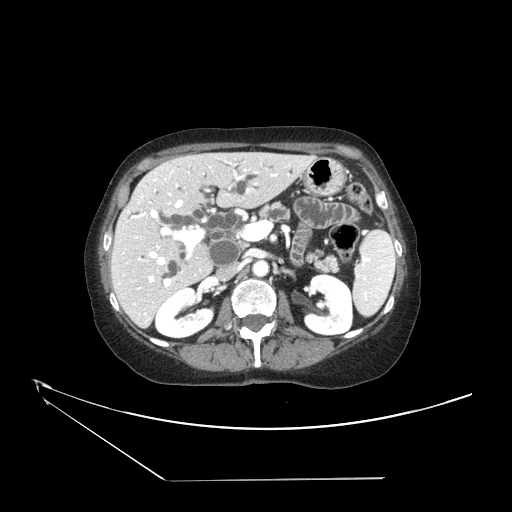
CT

pancreas:
  - 260,203,290,221
  - 308,249,338,273